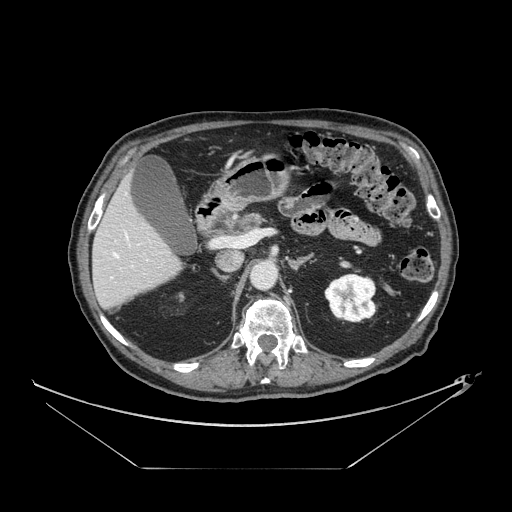
CT image.
Pancreas: bounding box (x1=219, y1=214, x2=264, y2=236).